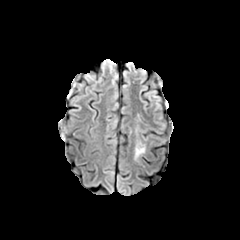
FLAIR MR.
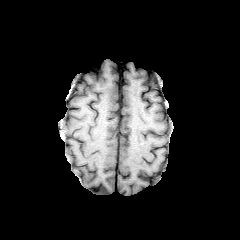
T1-weighted MR.
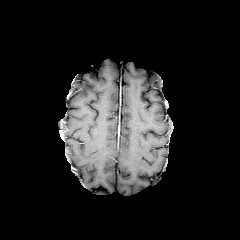
Same slice, post-contrast T1-weighted MRI.
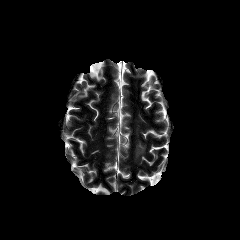
T2-weighted magnetic resonance.
The edema lies within box=[135, 142, 145, 156].